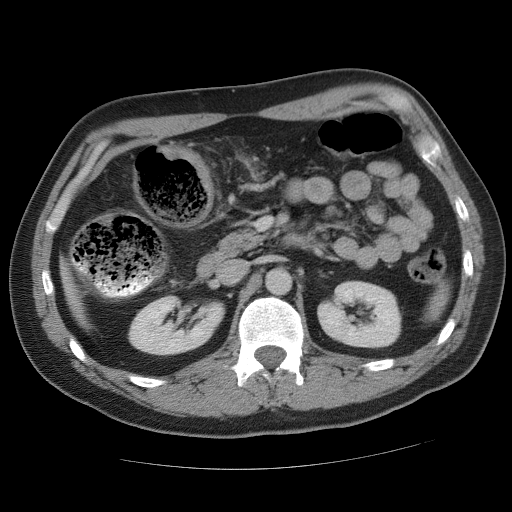
512x512 px. CT slice.
{
  "spleen": [
    "<box>426,286,447,321</box>"
  ]
}